CT slice; Slice index 21; Abdomen; Image size 512x512

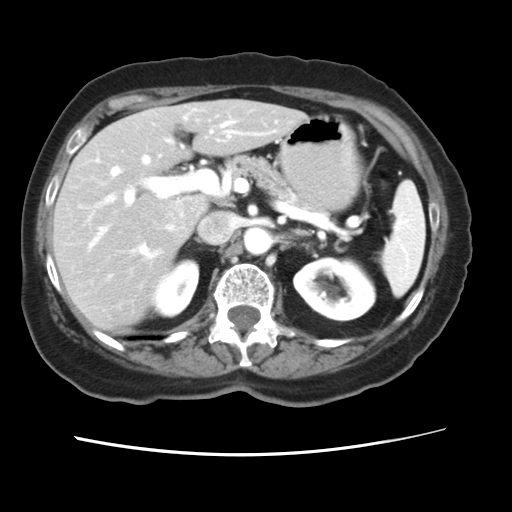
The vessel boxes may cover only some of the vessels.
The principal 15 hepatic vessel regions (of 18) appear at (166,138,172,143), (275,121,277,122), (110,166,121,176), (107,276,111,280), (220,120,276,138), (95,158,99,162), (197,120,198,122), (131,244,161,258), (217,139,226,142), (88,226,107,249), (166,226,174,230), (210,130,213,133), (83,194,115,223), (142,155,149,164), (183,109,200,119).